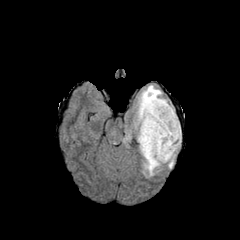
FLAIR magnetic resonance.
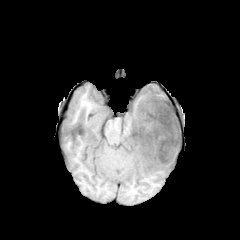
Same slice, T1-weighted MR image.
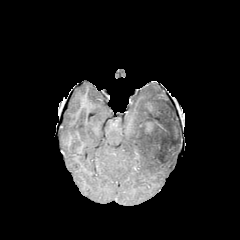
Same slice, post-contrast T1-weighted MR.
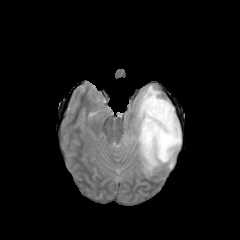
T2-weighted MR image of the same slice.
Image size 240x240
Edema = (123,129,132,145), (130,85,181,177).
Non-enhancing tumor core = (144,97,176,152).